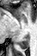

MRI slice. Hippocampus.

posterior hippocampus: <bbox>17, 36, 29, 49</bbox>